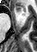 Hippocampus | MRI
anterior hippocampus: (left=13, top=5, right=24, bottom=15)